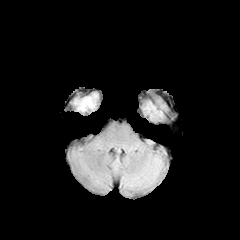
FLAIR MR.
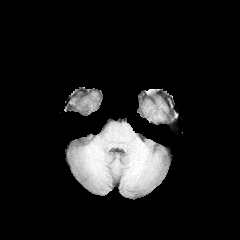
Same slice, T1-weighted MR.
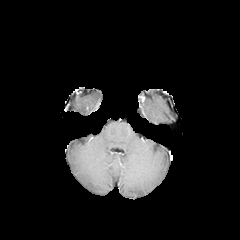
Post-contrast T1-weighted MR image of the same slice.
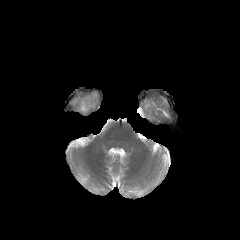
T2-weighted MR.
<segmentation>
  <edema>region(74, 93, 97, 111)</edema>
</segmentation>